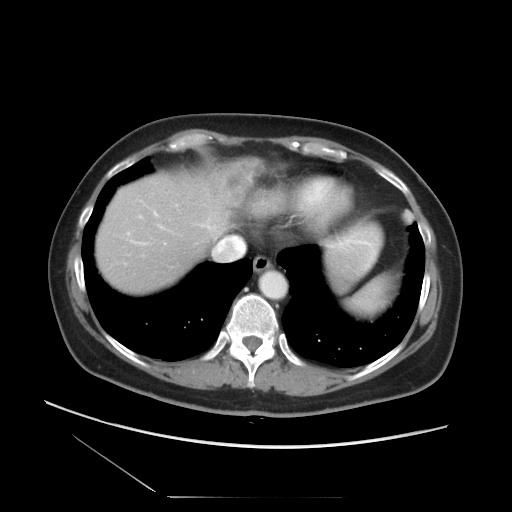

CT image; Abdomen
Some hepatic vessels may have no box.
Findings:
* hepatic vessel: [x1=206, y1=225, x2=208, y2=226], [x1=212, y1=230, x2=216, y2=230], [x1=213, y1=236, x2=243, y2=260]
* liver tumor: [x1=218, y1=161, x2=259, y2=204]